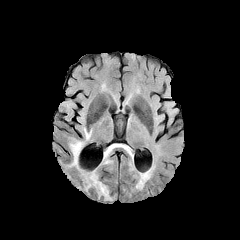
FLAIR MRI.
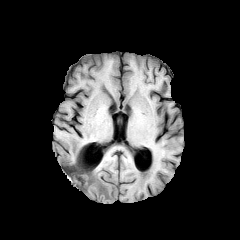
Same slice, T1-weighted MRI.
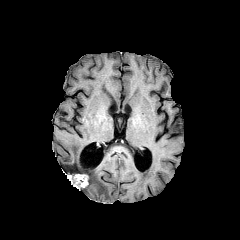
Post-contrast T1-weighted MR image.
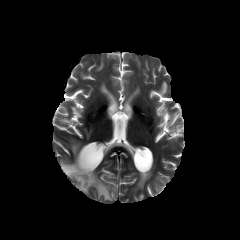
T2-weighted MR image of the same slice.
Brain
Non-enhancing tumor core: bounding box [x1=64, y1=164, x2=90, y2=185].
Enhancing tumor: bounding box [x1=74, y1=174, x2=87, y2=188].
Edema: bounding box [x1=103, y1=144, x2=115, y2=159], [x1=134, y1=170, x2=151, y2=187], [x1=66, y1=139, x2=114, y2=200].